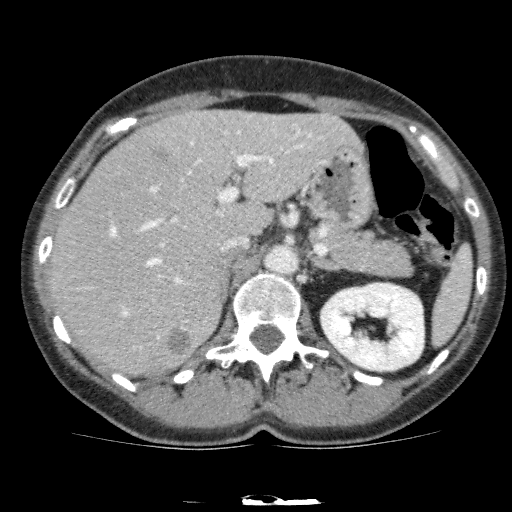 CT | Liver

{
  "kidney": [
    "[321,283,423,370]"
  ],
  "liver": [
    "[48,110,364,374]"
  ],
  "hepatic_lesion": [
    "[149,144,173,163]",
    "[164,326,194,356]"
  ]
}